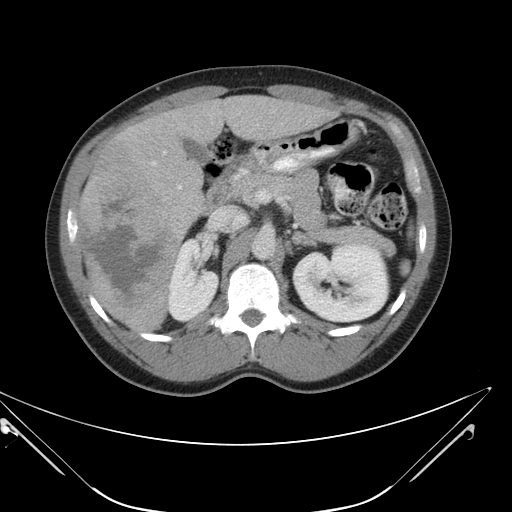 512x512, Liver, CT
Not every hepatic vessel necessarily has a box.
hepatic vessel: (151,161,155,165), (178,185,181,188), (209,208,243,229), (163,152,165,154) | liver tumor: (79,144,179,331)